Head, 240x240 px
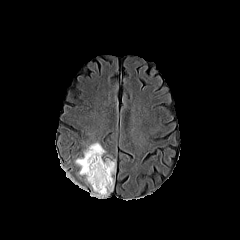
FLAIR MR image.
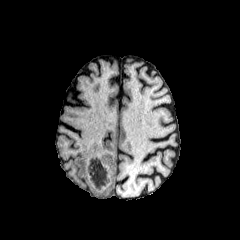
T1-weighted MR of the same slice.
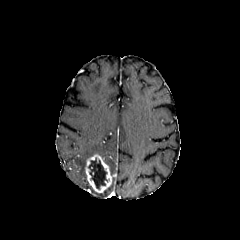
Post-contrast T1-weighted MR image.
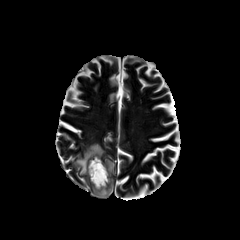
Same slice, T2-weighted MR image.
non-enhancing_tumor_core:
  - <bbox>88, 158, 109, 188</bbox>
enhancing_tumor:
  - <bbox>84, 154, 112, 193</bbox>
edema:
  - <bbox>94, 182, 113, 197</bbox>
  - <bbox>76, 143, 104, 175</bbox>
  - <bbox>109, 162, 115, 175</bbox>